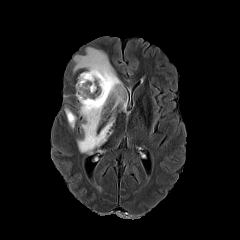
FLAIR MR image.
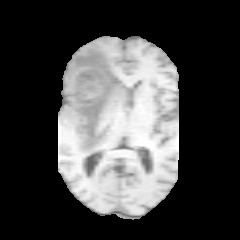
T1-weighted MR of the same slice.
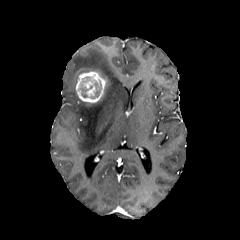
Post-contrast T1-weighted MR.
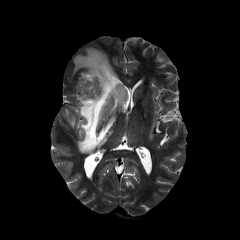
Same slice, T2-weighted MR.
Image size 240x240; Brain
Edema — 64:107:76:129, 73:47:127:154.
Non-enhancing tumor core — 79:87:88:98, 92:81:102:98.
Enhancing tumor — 75:71:104:102.